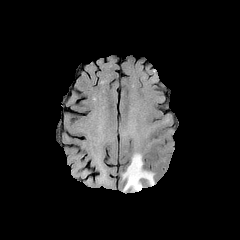
FLAIR MR.
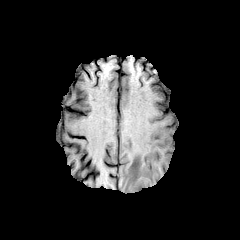
T1-weighted MRI.
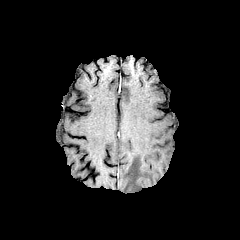
Post-contrast T1-weighted magnetic resonance of the same slice.
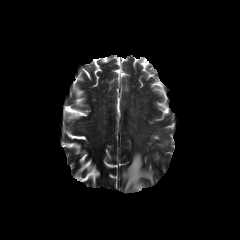
T2-weighted MR image.
Image size 240x240
The edema is at left=123, top=154, right=154, bottom=191.